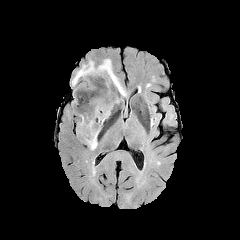
FLAIR magnetic resonance.
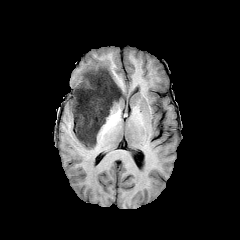
T1-weighted MRI of the same slice.
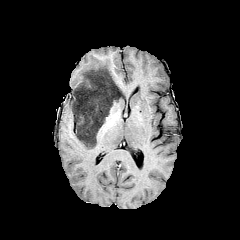
Post-contrast T1-weighted magnetic resonance.
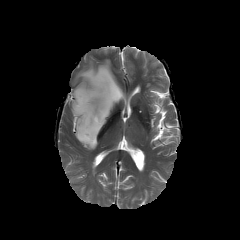
Same slice, T2-weighted MRI.
edema: (left=72, top=59, right=112, bottom=86), (left=93, top=82, right=103, bottom=96) | non-enhancing tumor core: (left=72, top=67, right=125, bottom=147)